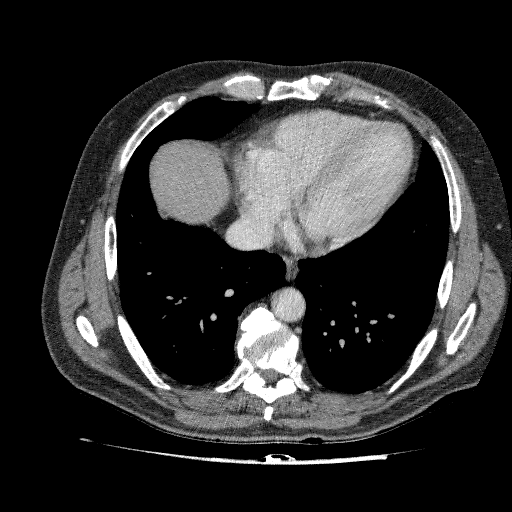

CT slice; 512x512 px
The liver lies within box(149, 141, 230, 224).